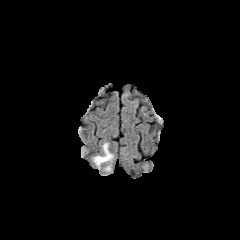
FLAIR MR image.
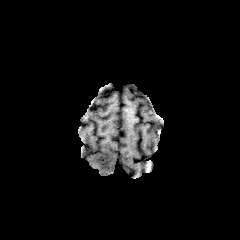
Same slice, T1-weighted MR image.
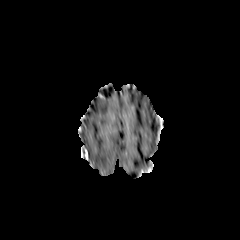
Same slice, post-contrast T1-weighted MR.
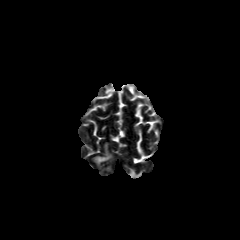
Same slice, T2-weighted MR.
Brain
<segmentation>
  <edema>[94,143,113,166]</edema>
</segmentation>